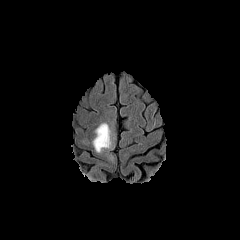
FLAIR magnetic resonance.
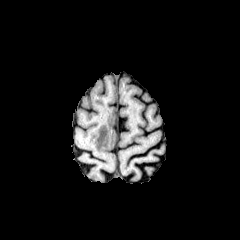
T1-weighted MRI.
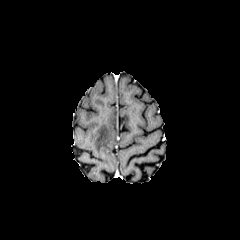
Post-contrast T1-weighted MRI.
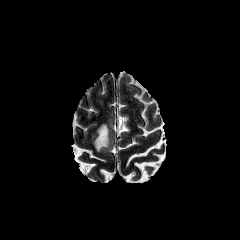
T2-weighted MR.
Brain.
{
  "edema": [
    "<bbox>93, 124, 111, 152</bbox>"
  ]
}